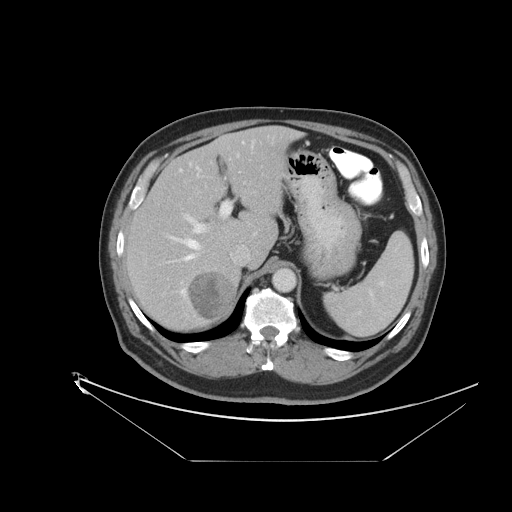

Image size 512x512 | CT slice | Abdomen

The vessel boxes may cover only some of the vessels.
Liver tumor at 188,271,234,319.
Hepatic vessel at 197,167,200,175; 185,215,205,232; 219,201,231,219; 169,236,200,249; 184,254,194,260; 239,171,240,172; 181,289,185,295.